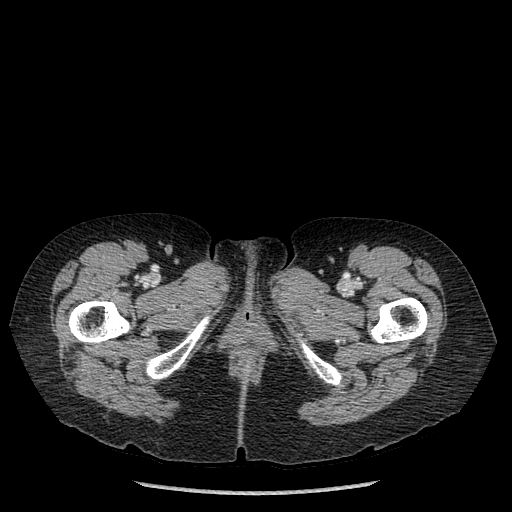 512x512; Computed tomography
<segmentation>
  <bone>left=66, top=299, right=130, bottom=345; left=146, top=316, right=209, bottom=379; left=371, top=297, right=427, bottom=343; left=298, top=338, right=341, bottom=385</bone>
</segmentation>